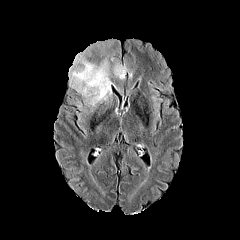
FLAIR MR image.
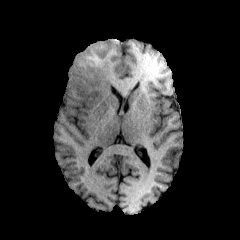
T1-weighted magnetic resonance.
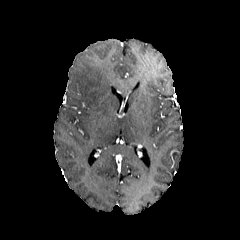
Post-contrast T1-weighted MRI.
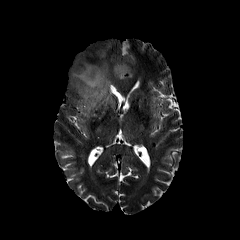
T2-weighted MRI.
Head
Segmented structures:
* edema: [113, 63, 132, 79], [69, 57, 119, 106]